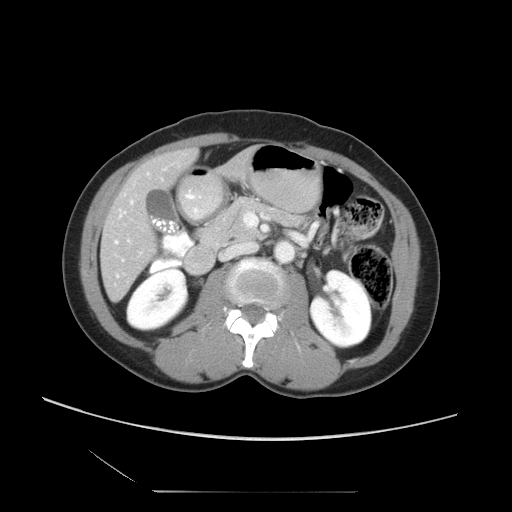

CT image. Abdomen. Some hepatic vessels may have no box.
hepatic vessel: [150, 249, 151, 250], [146, 172, 149, 175], [114, 240, 117, 243], [119, 209, 124, 216], [123, 192, 125, 194], [172, 162, 178, 164], [163, 167, 166, 169], [130, 200, 132, 203], [116, 273, 123, 276], [121, 258, 123, 260], [127, 239, 130, 242]